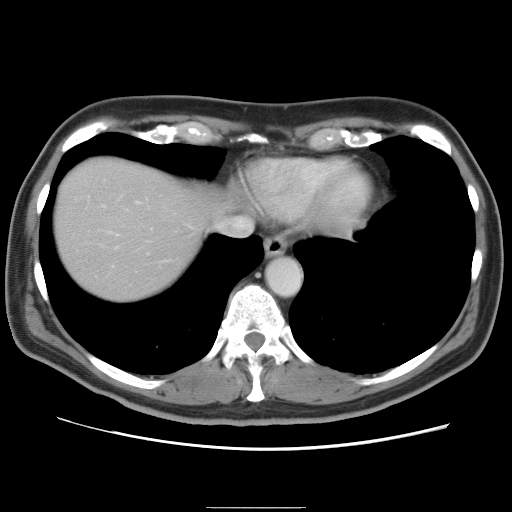

Image size 512x512; CT image
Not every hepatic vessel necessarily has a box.
Hepatic vessel = x1=102, y1=204, x2=103, y2=206; x1=189, y1=225, x2=191, y2=227; x1=87, y1=195, x2=88, y2=196; x1=162, y1=260, x2=166, y2=260; x1=114, y1=245, x2=117, y2=248; x1=135, y1=200, x2=139, y2=203.